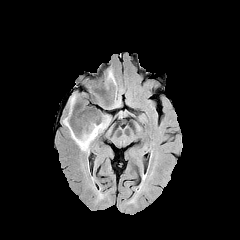
FLAIR MR image.
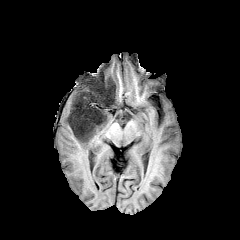
T1-weighted MRI of the same slice.
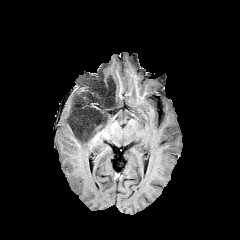
Post-contrast T1-weighted MRI.
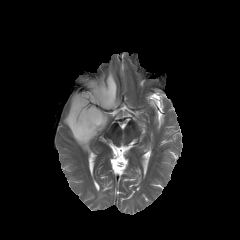
T2-weighted MRI.
Non-enhancing tumor core = x1=92, y1=75, x2=118, y2=108; x1=70, y1=110, x2=109, y2=141.
Edema = x1=105, y1=68, x2=115, y2=83; x1=63, y1=96, x2=97, y2=152.